Field of view 500 mm wide, 5.00 mm slice spacing | Slice index 29 | CT scan slice | 512x512
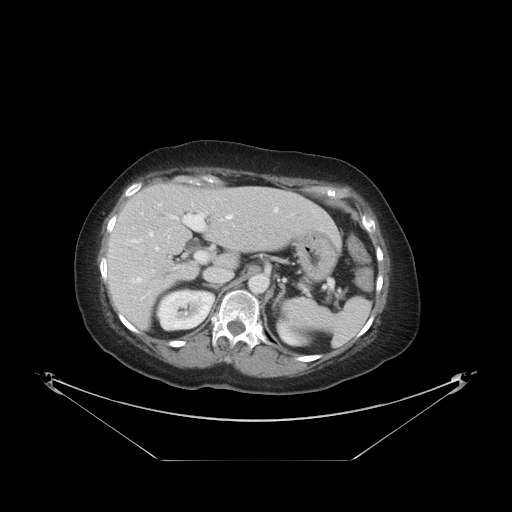
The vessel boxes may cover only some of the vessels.
Hepatic vessel — (left=150, top=233, right=152, bottom=234), (left=275, top=208, right=277, bottom=211), (left=178, top=249, right=181, bottom=253), (left=223, top=261, right=227, bottom=262), (left=210, top=268, right=231, bottom=281), (left=156, top=248, right=158, bottom=250), (left=184, top=214, right=205, bottom=231), (left=227, top=215, right=231, bottom=218), (left=195, top=251, right=208, bottom=262), (left=224, top=231, right=228, bottom=234), (left=134, top=278, right=140, bottom=282), (left=172, top=216, right=178, bottom=218).